Slice 185/230; Image width 398 mm; CT scan slice 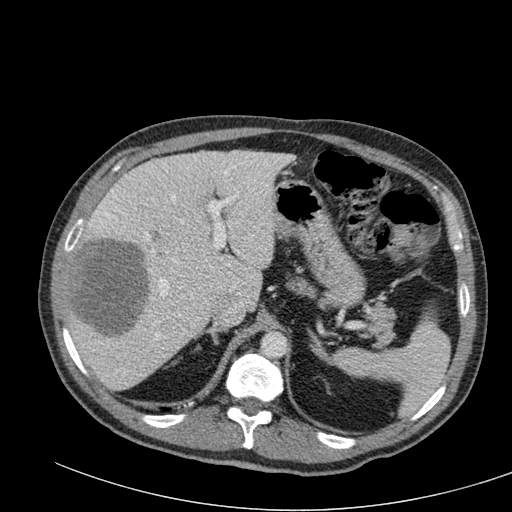 {
  "liver": [
    "x1=66 y1=151 x2=293 y2=389"
  ],
  "hepatic_lesion": [
    "x1=65 y1=237 x2=147 y2=335"
  ]
}